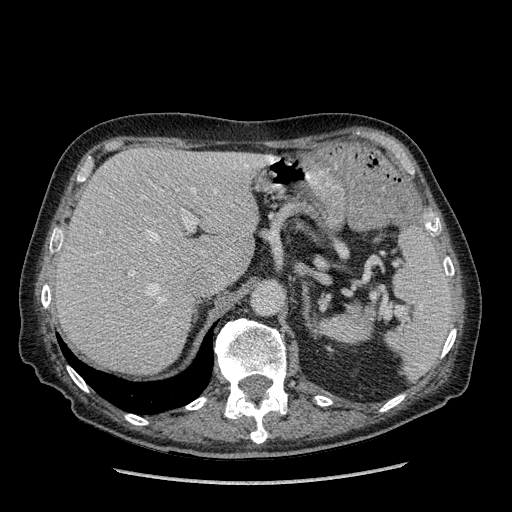 Abdomen | Computed tomography

• liver: <box>56,148,260,374</box>